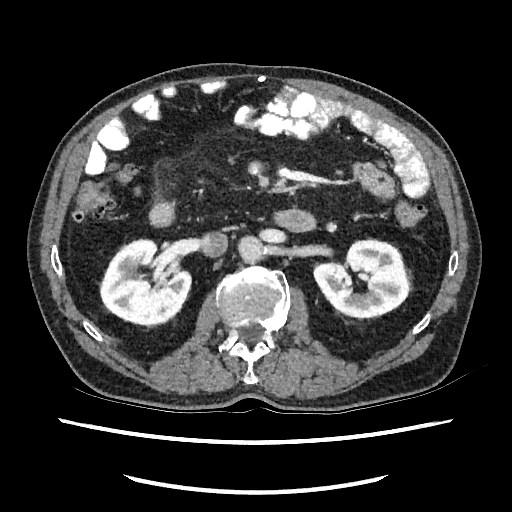
512x512, Computed tomography
Kidney at region(313, 239, 411, 318); region(100, 239, 191, 327).